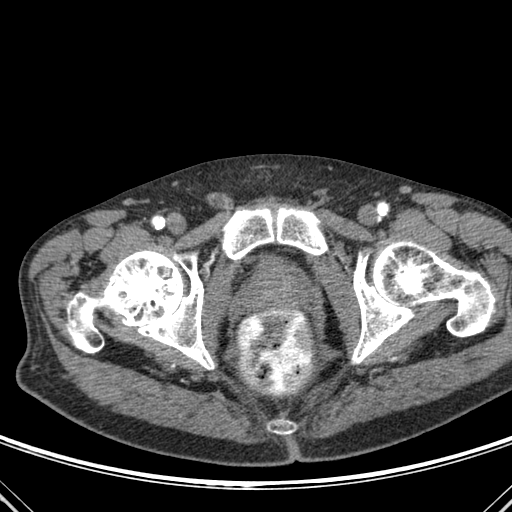 CT scan slice. Image size 512x512.

bone:
  - [275, 420, 291, 434]
  - [352, 240, 495, 363]
  - [67, 248, 213, 369]
  - [222, 207, 327, 259]